Image size 240x240. Brain.
FLAIR MRI.
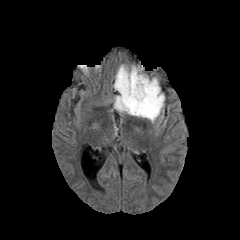
T1-weighted MR image.
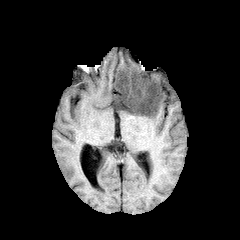
Post-contrast T1-weighted MR image.
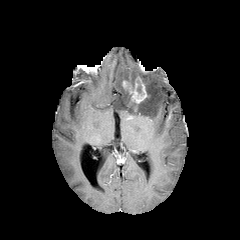
T2-weighted MRI.
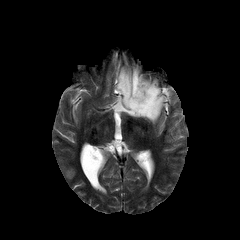
Edema = [111,64,168,124].
Enhancing tumor = [123,77,147,103].
Non-enhancing tumor core = [116,74,157,114].